FLAIR magnetic resonance.
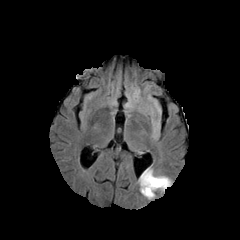
T1-weighted magnetic resonance.
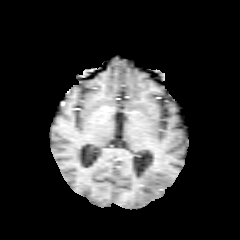
Post-contrast T1-weighted magnetic resonance.
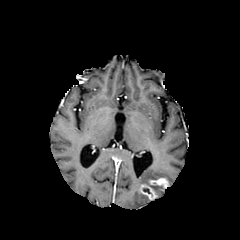
T2-weighted magnetic resonance.
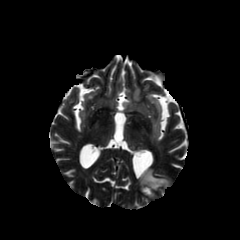
Segmented structures:
* enhancing tumor: box(140, 184, 156, 199); box(148, 178, 168, 188)
* edema: box(151, 186, 164, 193); box(136, 164, 172, 199)